CT; Image size 512x512 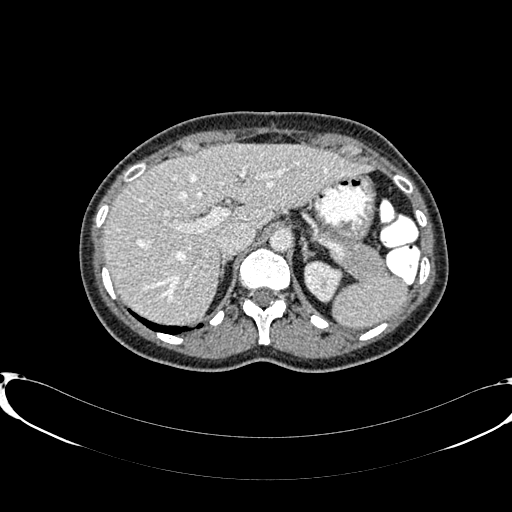
• liver: (103, 144, 373, 323)
• kidney: (306, 263, 338, 299)